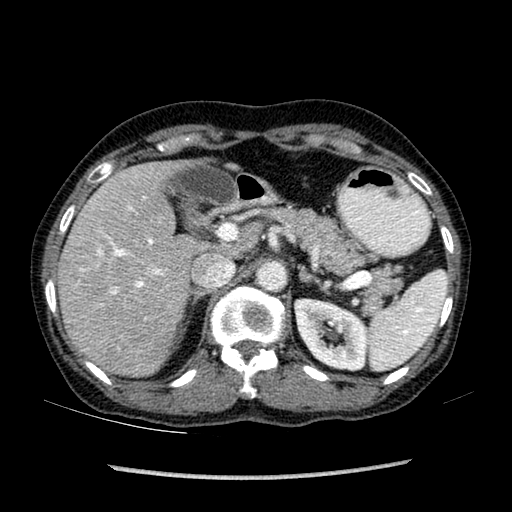 CT image
{"liver": ["region(59, 167, 193, 374)", "region(228, 231, 255, 254)"], "kidney": ["region(295, 299, 366, 369)"]}